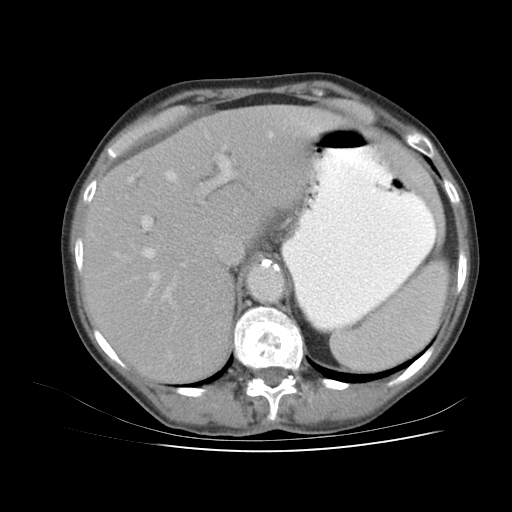
CT slice
Segmented structures:
* spleen: 332, 262, 447, 372